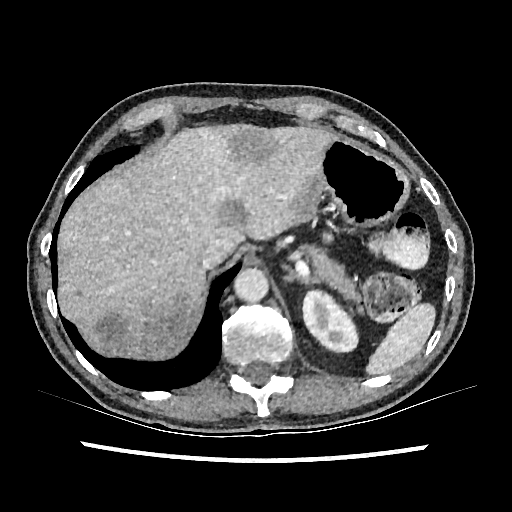 CT
4 focal liver lesion regions are bounded by [79,293,199,358], [222,125,277,166], [216,197,253,229], [288,174,319,220]. 2 liver regions are located at [60,124,335,324], [109,354,160,359]. The kidney is at [303,291,357,351].